Abdomen | CT scan slice
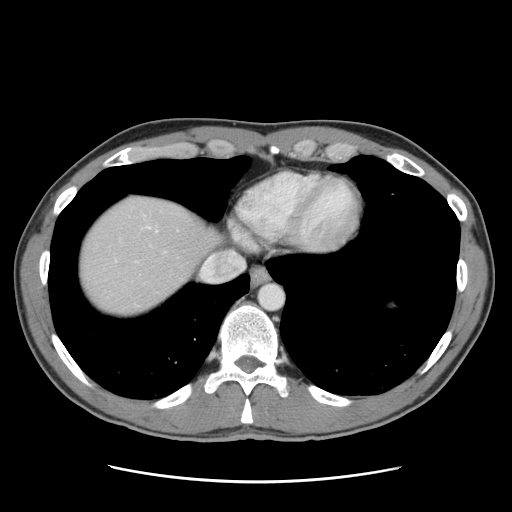

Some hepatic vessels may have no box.
• hepatic vessel: 155,230,156,231; 146,226,149,227